Heart; Slice 81 of 110; MRI slice; Image size 320x320 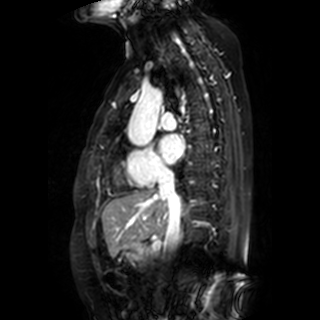 The left atrium is at [159, 134, 182, 163].